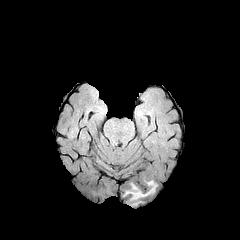
FLAIR MRI.
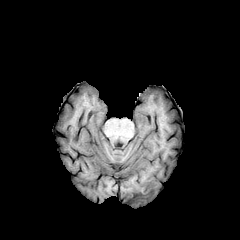
T1-weighted MR.
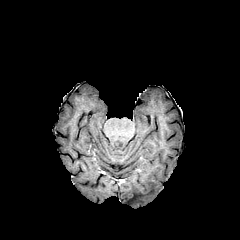
Post-contrast T1-weighted magnetic resonance of the same slice.
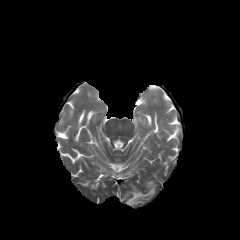
Same slice, T2-weighted MR image.
240x240
<segmentation>
  <edema>rect(125, 181, 155, 203)</edema>
</segmentation>